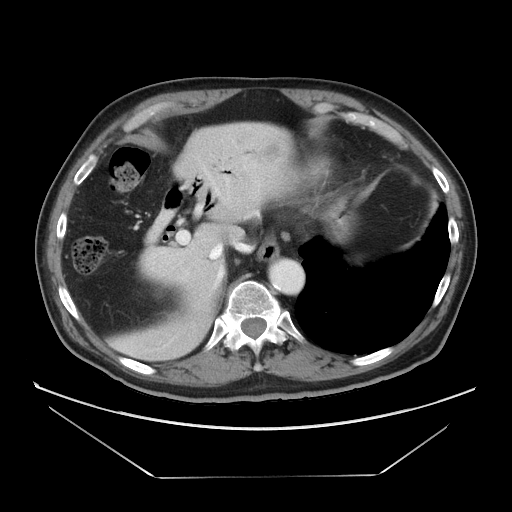

CT slice. Abdomen. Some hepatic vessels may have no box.
Liver tumor — (left=245, top=143, right=279, bottom=162).
Hepatic vessel — (left=177, top=233, right=190, bottom=244), (left=210, top=244, right=221, bottom=258), (left=216, top=268, right=222, bottom=283), (left=235, top=244, right=246, bottom=249).